Image size 512x512; CT slice; Slice index 35

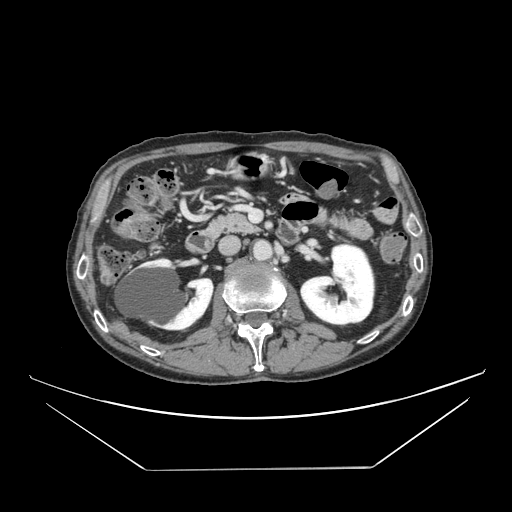 Segmented structures:
- pancreas: [211, 211, 260, 236]